Slice 122/155 | Image size 240x240
FLAIR MR.
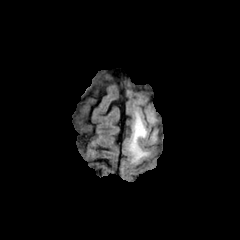
T1-weighted MR image.
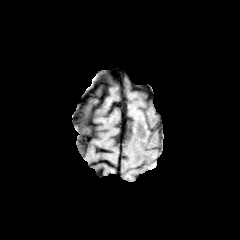
Post-contrast T1-weighted MRI.
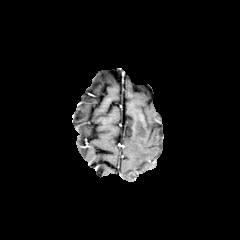
T2-weighted magnetic resonance.
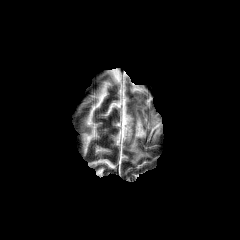
The edema lies within box(126, 109, 156, 162).